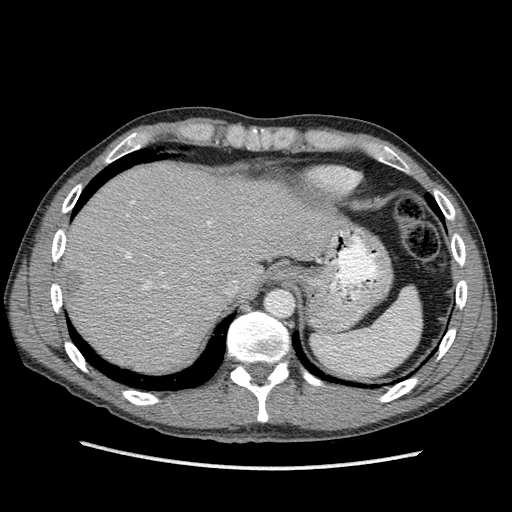

Liver. CT image.

liver: <box>60,161,340,374</box> | liver lesion: <box>61,270,82,296</box>